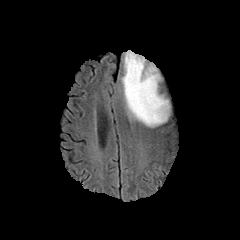
FLAIR MRI.
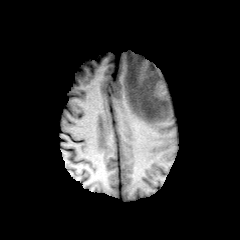
Same slice, T1-weighted MR image.
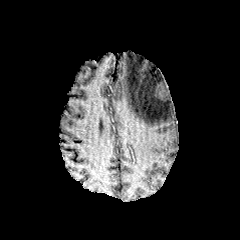
Post-contrast T1-weighted MR.
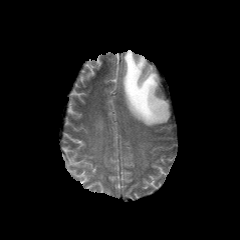
T2-weighted MRI of the same slice.
Head
edema: l=121, t=50, r=170, b=126